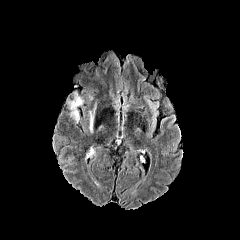
FLAIR MRI.
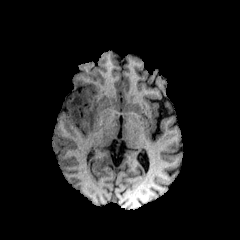
Same slice, T1-weighted magnetic resonance.
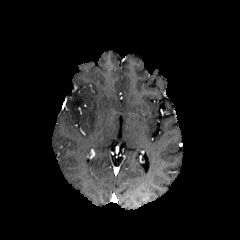
Post-contrast T1-weighted MRI.
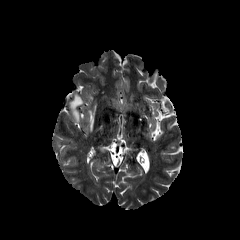
T2-weighted MR.
Head
edema: 68, 96, 82, 122; 89, 104, 97, 131